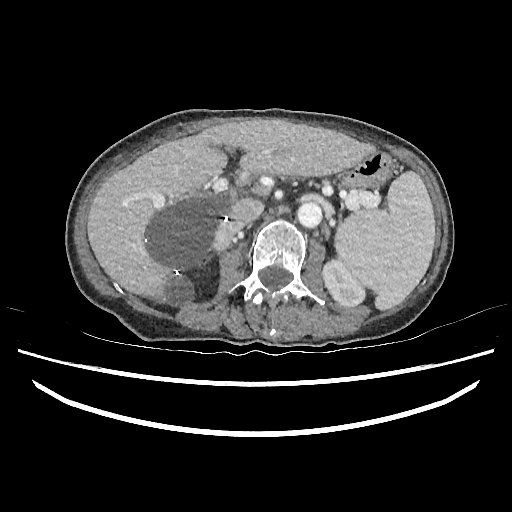
512x512 px. CT slice.

The kidney lies within [322,261,365,306]. The liver lies within [88,121,375,306]. 2 focal liver lesion regions are bounded by [166,274,193,303], [145,197,226,270].